FLAIR MRI.
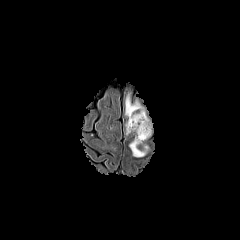
T1-weighted MRI.
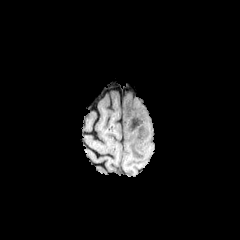
Post-contrast T1-weighted MR image.
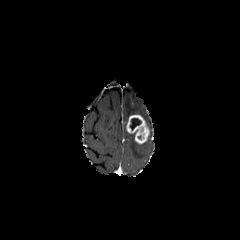
T2-weighted magnetic resonance.
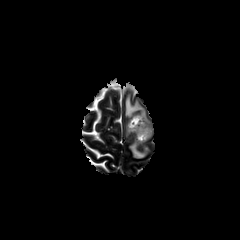
Brain.
Findings:
• enhancing tumor: 125,114,150,144
• non-enhancing tumor core: 130,117,141,130
• edema: 124,93,153,133; 128,140,148,158